CT scan slice.

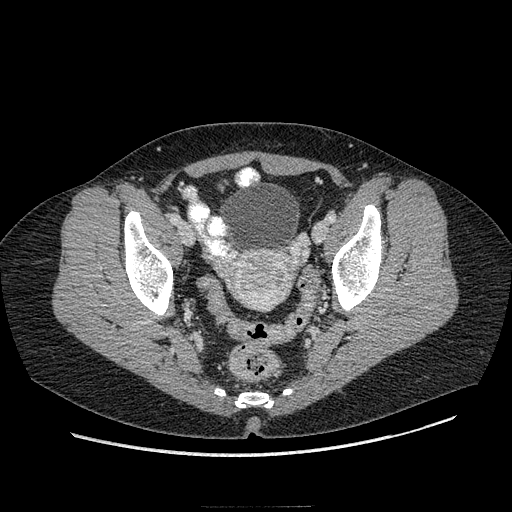

<segmentation>
  <colon_tumor>bbox=[230, 349, 254, 381]</colon_tumor>
</segmentation>